CT scan slice. Image width 411 mm. 512x512 px.
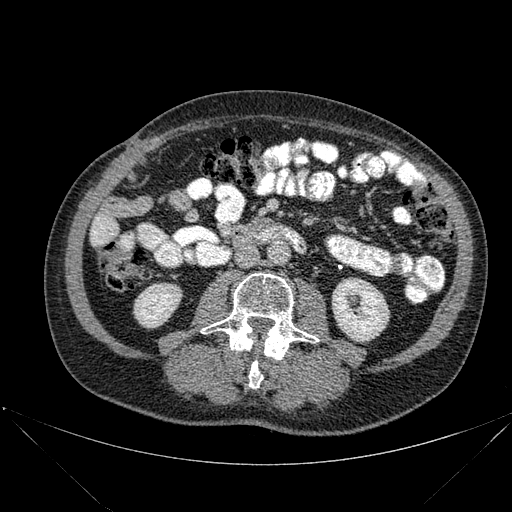
<segmentation>
  <bone>201, 273, 318, 359; 249, 360, 262, 388</bone>
  <kidney>134, 283, 181, 327; 332, 278, 389, 341</kidney>
</segmentation>